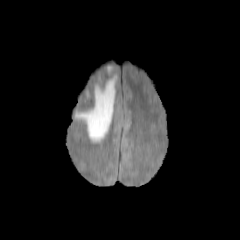
FLAIR MR.
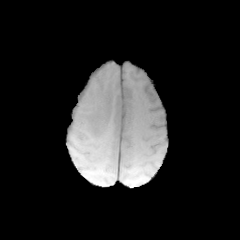
T1-weighted magnetic resonance of the same slice.
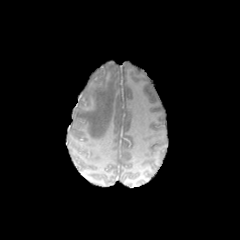
Post-contrast T1-weighted MR.
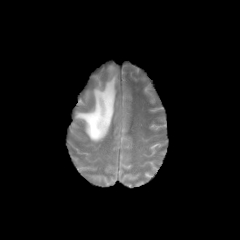
Same slice, T2-weighted magnetic resonance.
240x240 px. Head.
Segmented structures:
• edema: <bbox>75, 74, 116, 142</bbox>